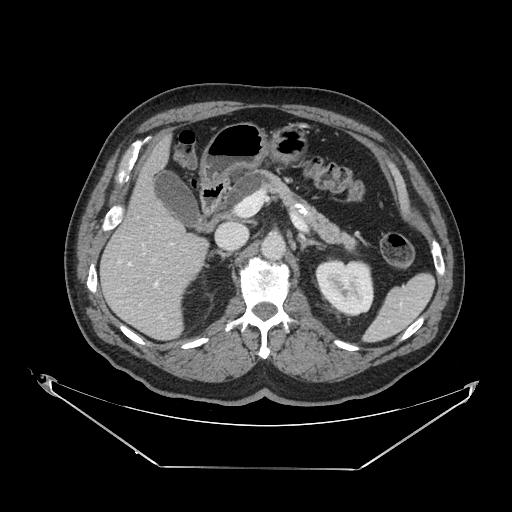
Computed tomography. 512x512.

The pancreatic tumor is bounded by [230,173,263,204]. The pancreas is at [220,167,359,254].